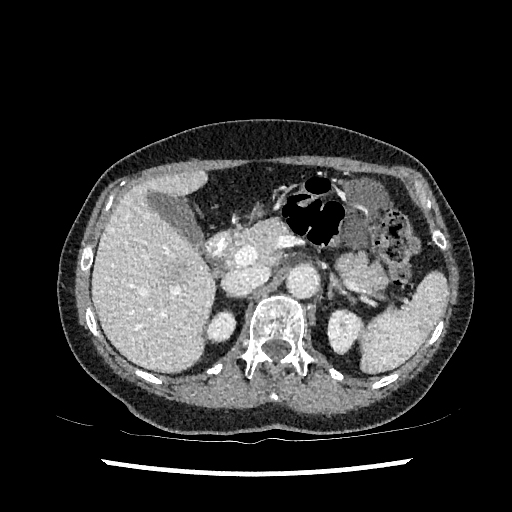 CT scan slice; 512x512
Liver: bounding box 93 171 214 371.
Kidney: bounding box 328 311 360 351, 207 313 232 337.
Liver lesion: bounding box 169 262 190 282.